FLAIR magnetic resonance.
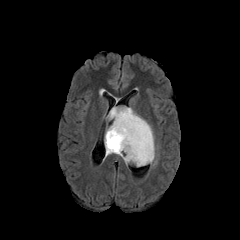
T1-weighted MR image.
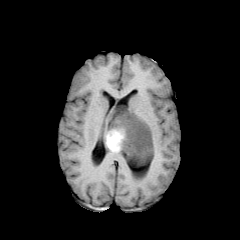
Post-contrast T1-weighted MR image.
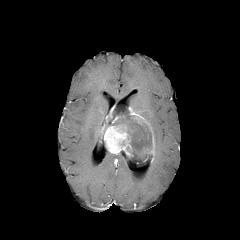
T2-weighted magnetic resonance.
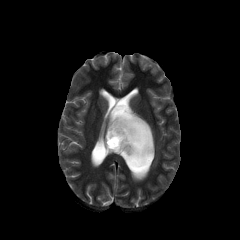
240x240 px | Head
non-enhancing_tumor_core:
  - box(113, 105, 152, 166)
edema:
  - box(148, 145, 157, 167)
  - box(117, 154, 128, 166)
enhancing_tumor:
  - box(105, 105, 114, 122)
  - box(128, 107, 154, 158)
  - box(104, 123, 132, 156)